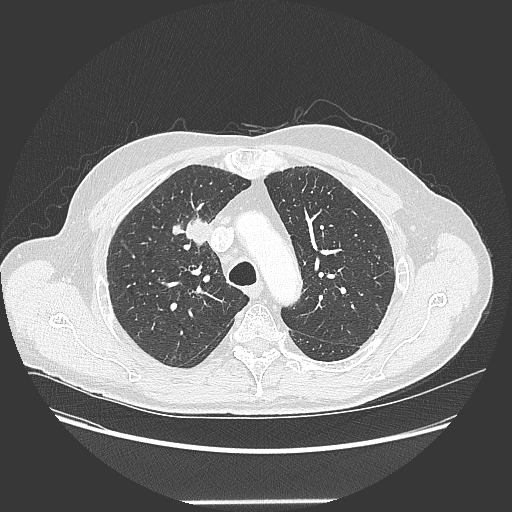
Thorax; CT slice
Lung tumor = 172,217,210,246.